CT scan slice; Slice 126 of 156

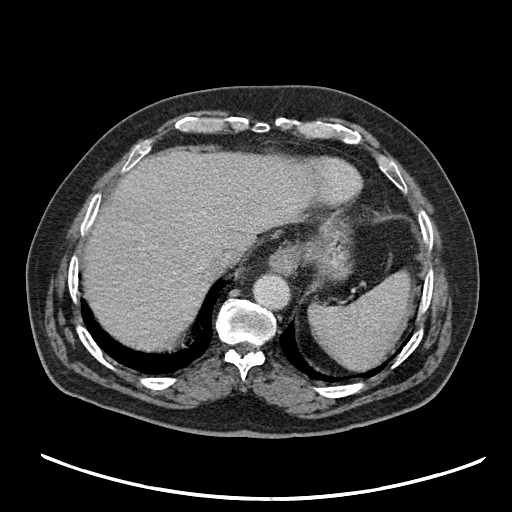 spleen: 310,273,409,369